Image width 240 mm | Slice 114/155
FLAIR magnetic resonance.
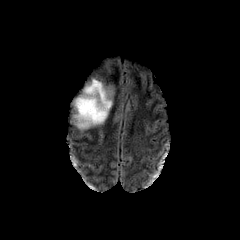
T1-weighted magnetic resonance.
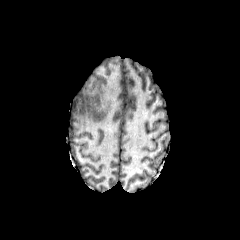
Post-contrast T1-weighted MR image.
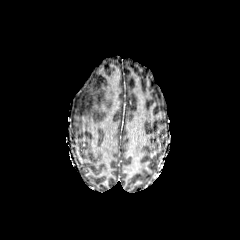
T2-weighted magnetic resonance.
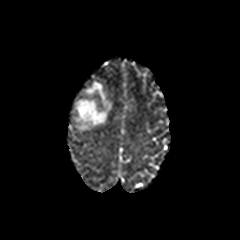
Edema: bounding box (left=74, top=79, right=112, bottom=130).